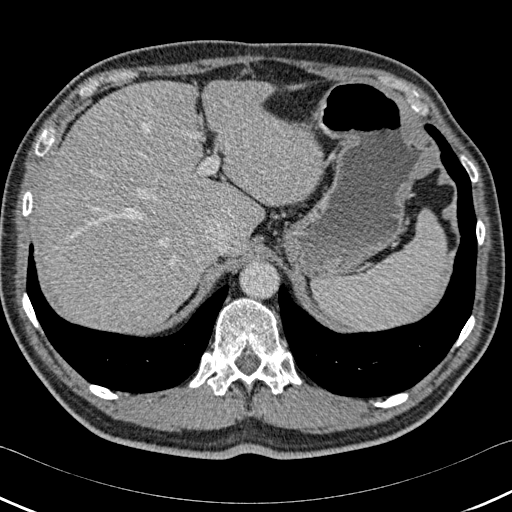
CT slice
Annotated regions:
* lung: (left=278, top=124, right=477, bottom=398), (left=26, top=243, right=229, bottom=394)
* bone: (left=189, top=299, right=301, bottom=395), (left=374, top=393, right=407, bottom=407), (left=23, top=191, right=32, bottom=216), (left=456, top=316, right=474, bottom=346), (left=461, top=155, right=477, bottom=182), (left=89, top=385, right=117, bottom=399), (left=476, top=220, right=484, bottom=244), (left=22, top=293, right=38, bottom=327), (left=35, top=129, right=54, bottom=155)
* liver: (left=202, top=80, right=322, bottom=204), (left=41, top=81, right=264, bottom=332)